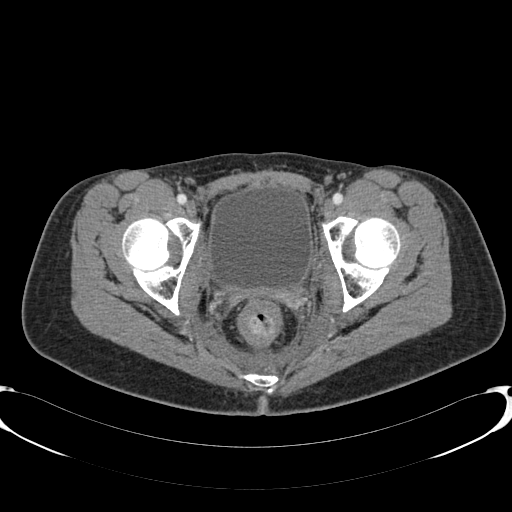
CT scan slice.
{
  "urinary_bladder": [
    "rect(210, 187, 310, 287)"
  ]
}